CT | 512x512 px
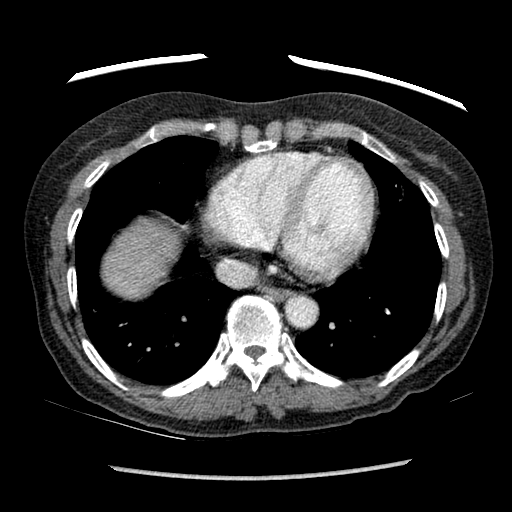 liver: <box>104,222,177,296</box>